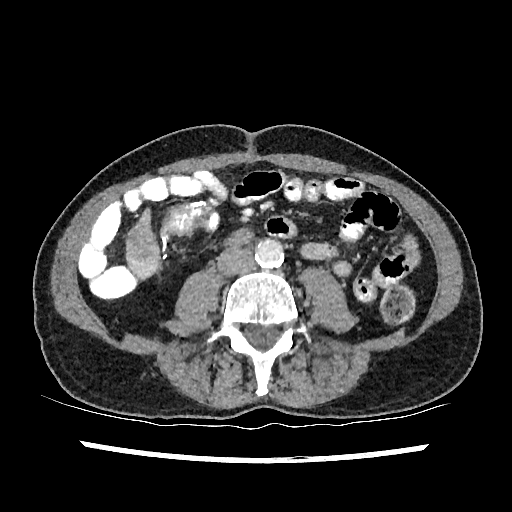
CT slice

The liver is located at (126,208,158,277). 2 hepatic lesion regions are located at (140,248,151,258), (132,230,140,246).